Slice index 87 | Head
FLAIR MRI.
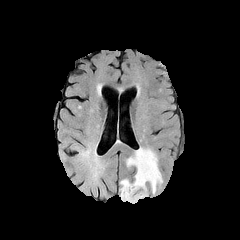
T1-weighted MR image.
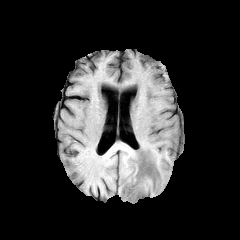
Post-contrast T1-weighted MR image.
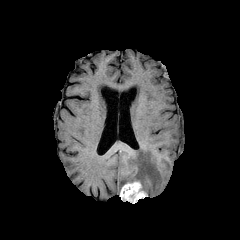
T2-weighted MRI.
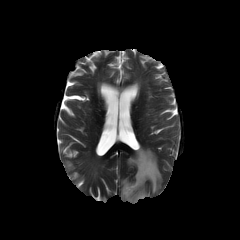
enhancing tumor: l=120, t=180, r=147, b=203 | edema: l=126, t=147, r=162, b=194